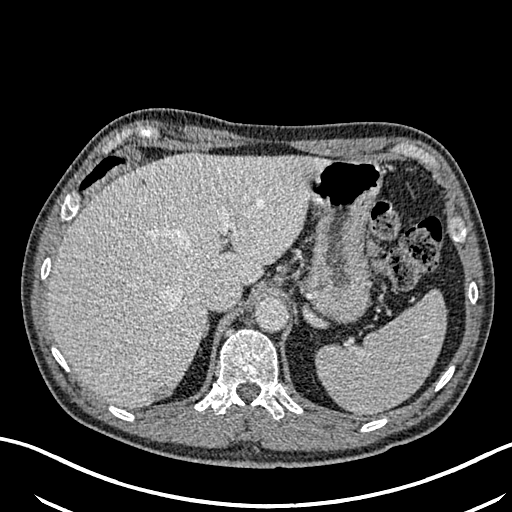
Abdomen. 512x512 px. CT scan slice.
Liver lesion at l=150, t=384, r=172, b=401; l=135, t=177, r=146, b=189; l=116, t=279, r=125, b=293.
Liver at l=48, t=153, r=329, b=408.